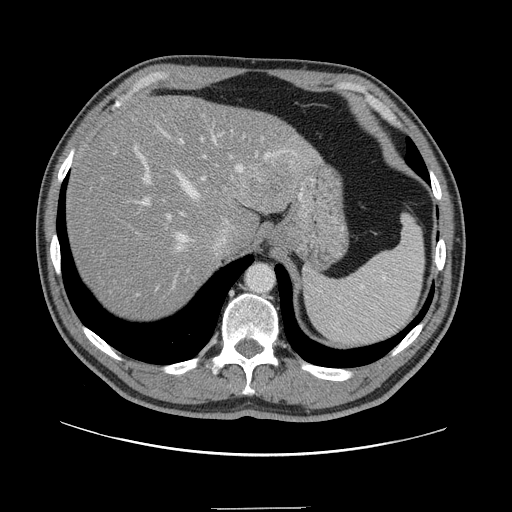 Computed tomography
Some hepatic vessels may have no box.
<segmentation>
  <liver_tumor>250:178:283:210</liver_tumor>
  <hepatic_vessel>266:152:279:157, 176:233:187:250, 135:147:150:182, 179:140:183:143, 168:215:170:219, 175:170:197:198, 262:138:263:140, 204:156:206:158, 213:133:222:142, 202:138:203:140, 202:177:205:180, 162:130:168:136, 139:199:149:205, 237:165:242:171</hepatic_vessel>
</segmentation>